FLAIR MR.
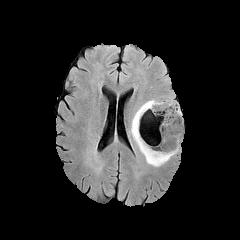
T1-weighted MRI.
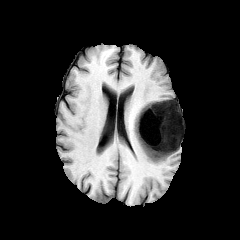
Post-contrast T1-weighted MR image.
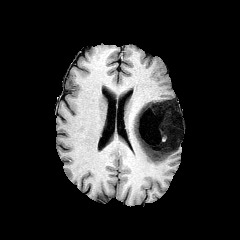
T2-weighted MR.
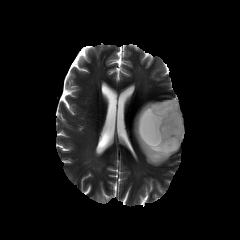
Brain; 240x240 px
The non-enhancing tumor core appears at rect(144, 102, 181, 157). The edema lies within rect(129, 98, 181, 166).